Image size 240x240 | Brain | Field of view 240x240 mm
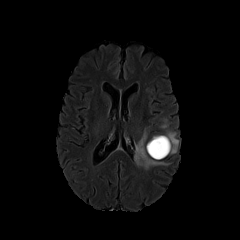
FLAIR MR.
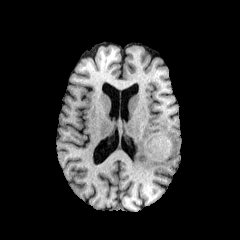
T1-weighted MR image.
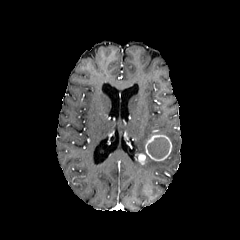
Post-contrast T1-weighted MRI of the same slice.
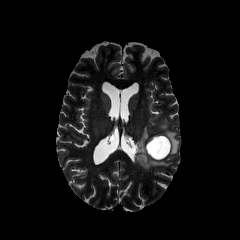
T2-weighted magnetic resonance of the same slice.
{"enhancing_tumor": ["box=[145, 134, 172, 161]", "box=[135, 154, 147, 164]"], "edema": ["box=[135, 127, 171, 170]", "box=[156, 117, 178, 154]"], "non-enhancing_tumor_core": ["box=[147, 136, 170, 159]"]}